FLAIR magnetic resonance.
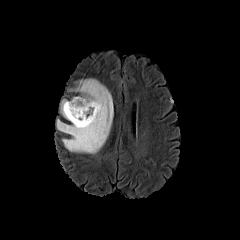
T1-weighted MR.
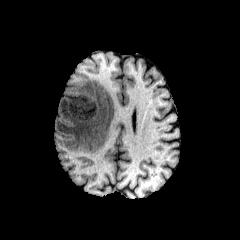
Post-contrast T1-weighted MR image.
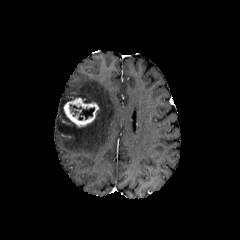
T2-weighted MR image.
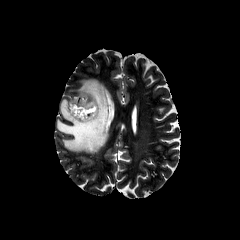
Brain
edema:
  - 55,78,113,153
  - 58,99,68,117
non-enhancing_tumor_core:
  - 79,106,95,119
  - 74,96,94,103
enhancing_tumor:
  - 63,97,99,127